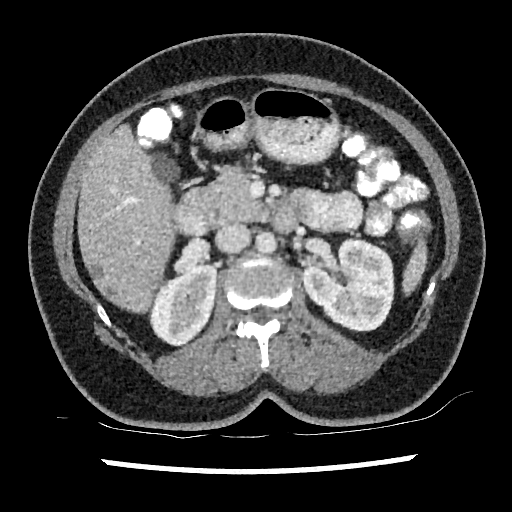 CT

Kidney = region(303, 240, 393, 330); region(151, 258, 216, 344).
Focal liver lesion = region(151, 155, 177, 181); region(105, 286, 113, 295); region(91, 266, 101, 277).
Liver = region(78, 125, 171, 310).